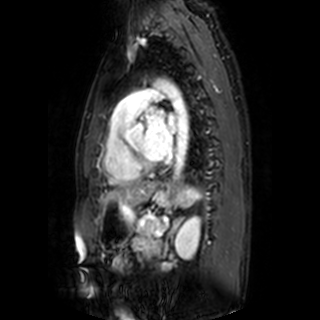 MRI, Heart

The left atrium is located at region(142, 108, 176, 160).